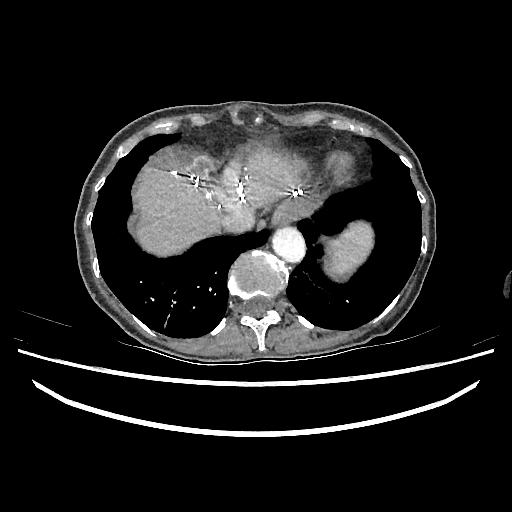

Computed tomography | Liver
liver:
  - bbox=[136, 166, 220, 253]
  - bbox=[246, 150, 304, 207]
  - bbox=[223, 165, 237, 204]